37x48 px; Slice 23 of 34; MRI
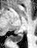 The posterior hippocampus is located at bbox=[11, 33, 23, 42].